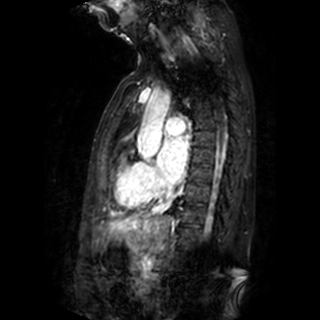 MR image
The left atrium appears at 159 138 186 181.